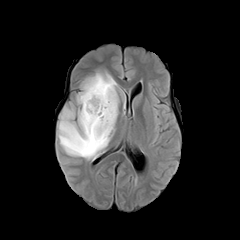
FLAIR MR.
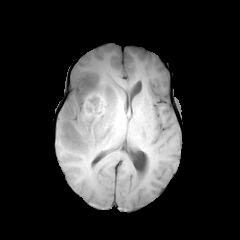
T1-weighted MR.
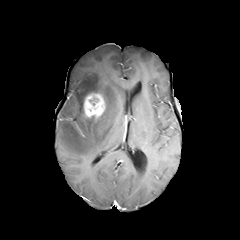
Post-contrast T1-weighted magnetic resonance.
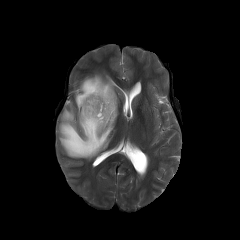
Same slice, T2-weighted MR.
Head
Findings:
• enhancing tumor: {"x1": 84, "y1": 94, "x2": 104, "y2": 117}
• non-enhancing tumor core: {"x1": 89, "y1": 95, "x2": 98, "y2": 105}
• edema: {"x1": 56, "y1": 72, "x2": 125, "y2": 161}